Abdomen. Field of view 496 mm wide, 0.80 mm slice spacing. CT image.

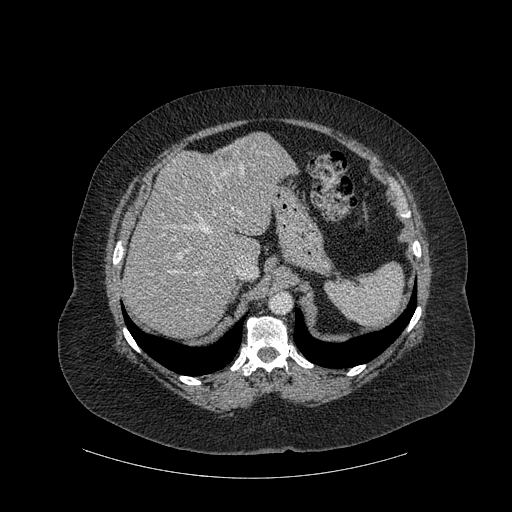 lung:
  - x1=123 y1=311 x2=244 y2=375
  - x1=294 y1=288 x2=416 y2=368
bone:
  - x1=231 y1=317 x2=312 y2=375
  - x1=113 y1=242 x2=122 y2=264
  - x1=180 y1=376 x2=200 y2=384
  - x1=123 y1=328 x2=139 y2=351
  - x1=413 y1=241 x2=420 y2=256
  - x1=347 y1=365 x2=365 y2=375
  - x1=408 y1=307 x2=420 y2=331
liver:
  - x1=122 y1=132 x2=299 y2=337